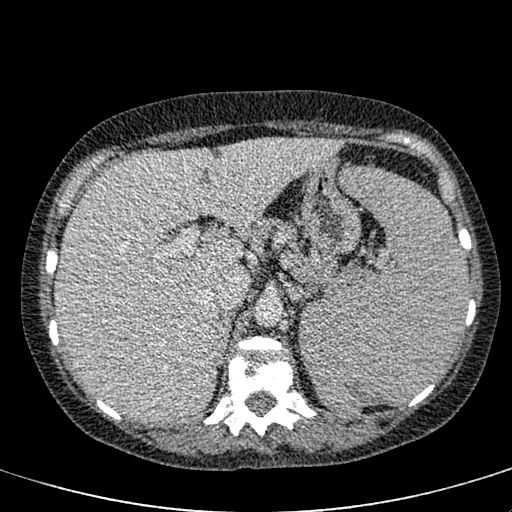
Image size 512x512, Liver, CT

Segmented structures:
- liver: x1=57 y1=138 x2=344 y2=422